512x512 px | Computed tomography | Abdomen | Field of view 409 mm wide, 1.50 mm slice spacing 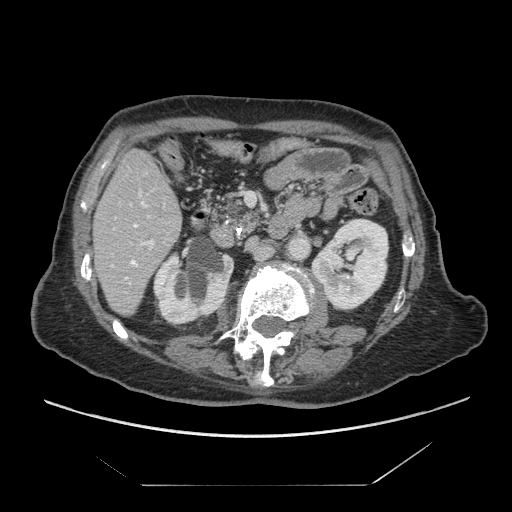

pancreatic_tumor:
  - (242, 211, 260, 235)
pancreas:
  - (211, 195, 263, 239)